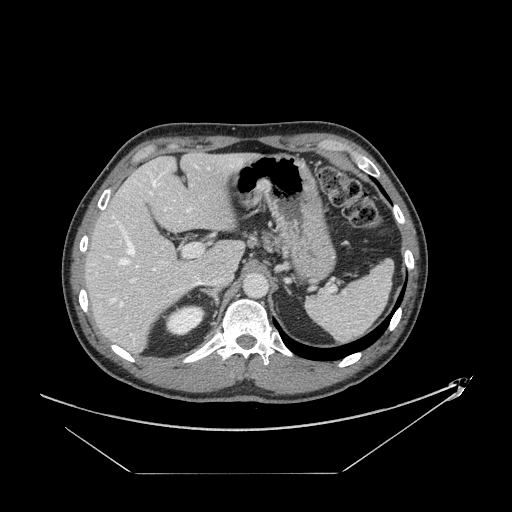

Abdomen, CT image
{"pancreas": ["[x1=247, y1=230, x2=281, y2=251]"]}